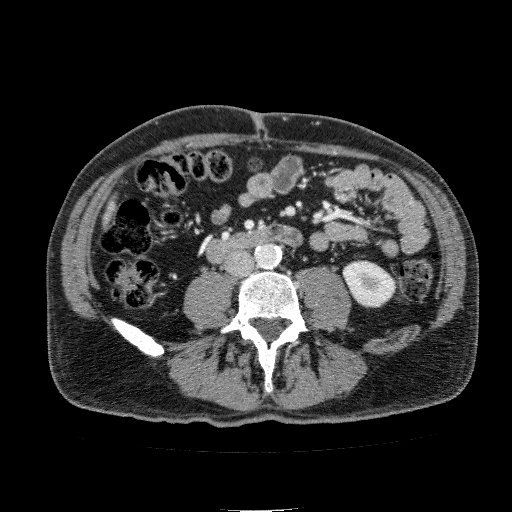 512x512 px | CT scan slice
Annotated regions:
* liver: [x1=101, y1=190, x2=120, y2=232]
* kidney: [x1=343, y1=262, x2=394, y2=305]